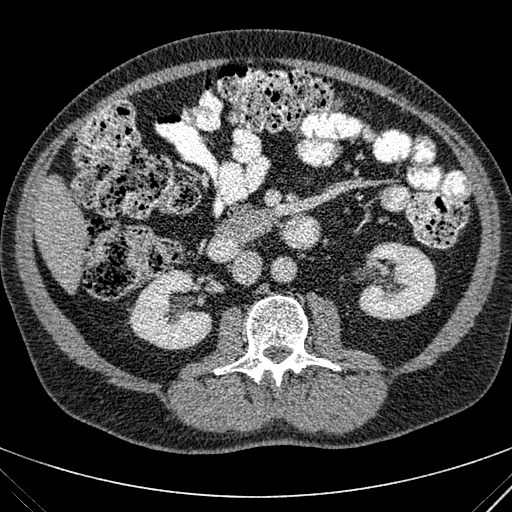
CT slice
{
  "kidney": [
    "130,270,211,349",
    "359,242,435,318"
  ],
  "liver": [
    "35,178,85,292"
  ]
}